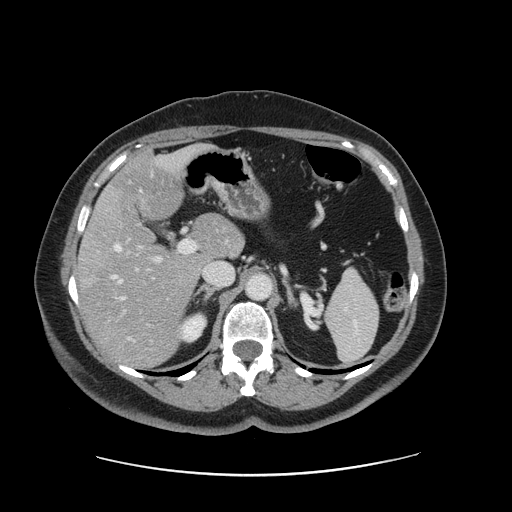 Liver. CT scan slice. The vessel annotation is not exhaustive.
Hepatic vessel = x1=128, y1=337, x2=133, y2=340; x1=115, y1=243, x2=121, y2=250; x1=120, y1=296, x2=124, y2=299; x1=155, y1=256, x2=160, y2=261; x1=138, y1=246, x2=141, y2=247; x1=112, y1=275, x2=122, y2=282.